CT image 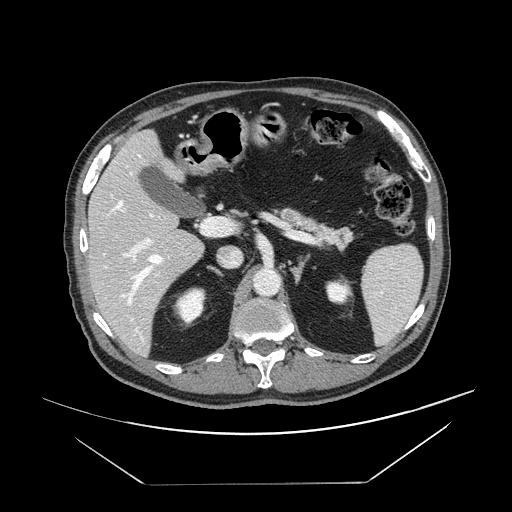 <segmentation>
  <pancreas>(276,207,354,250)</pancreas>
</segmentation>